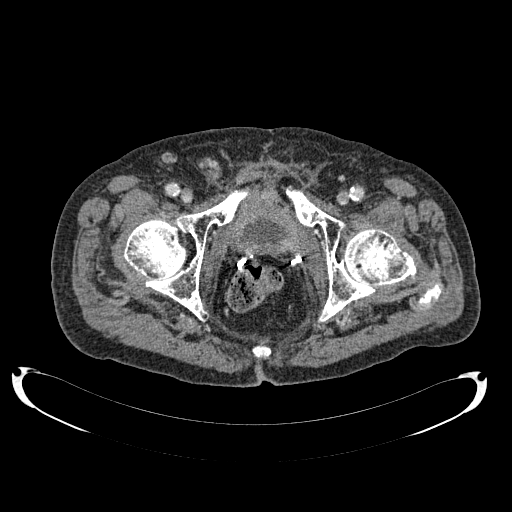 CT image | Pelvis

<segmentation>
  <urinary_bladder>(left=243, top=219, right=286, bottom=243)</urinary_bladder>
</segmentation>